512x512 | CT image | Slice 418 of 677

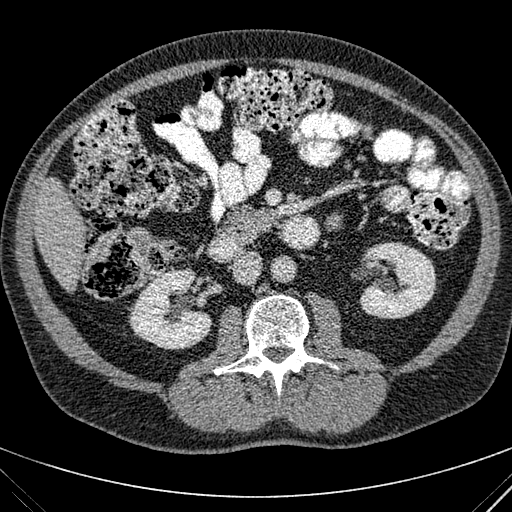
Liver at <box>35,180,84,291</box>.
Kidney at <box>360,242,434,318</box>, <box>130,269,214,348</box>.